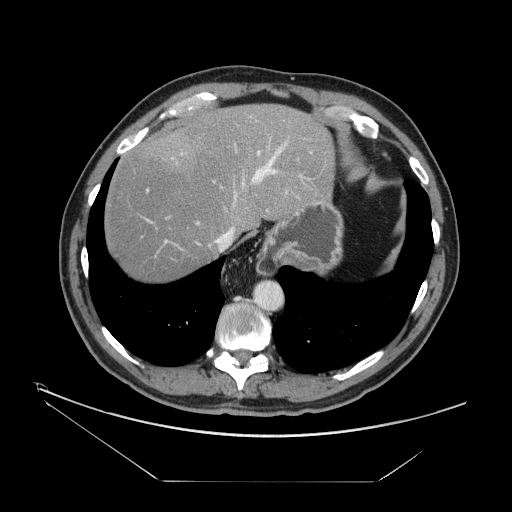
CT scan slice
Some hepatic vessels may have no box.
hepatic vessel: {"x1": 257, "y1": 151, "x2": 259, "y2": 154}, {"x1": 234, "y1": 195, "x2": 236, "y2": 198}, {"x1": 253, "y1": 144, "x2": 284, "y2": 182}, {"x1": 242, "y1": 182, "x2": 243, "y2": 185}